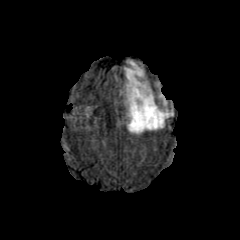
FLAIR magnetic resonance.
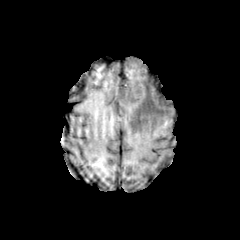
T1-weighted MRI.
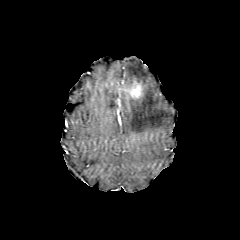
Post-contrast T1-weighted MRI of the same slice.
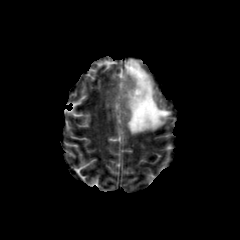
T2-weighted magnetic resonance of the same slice.
Edema — 124:60:172:133.
Enhancing tumor — 125:82:142:98.